Slice index 296; CT slice
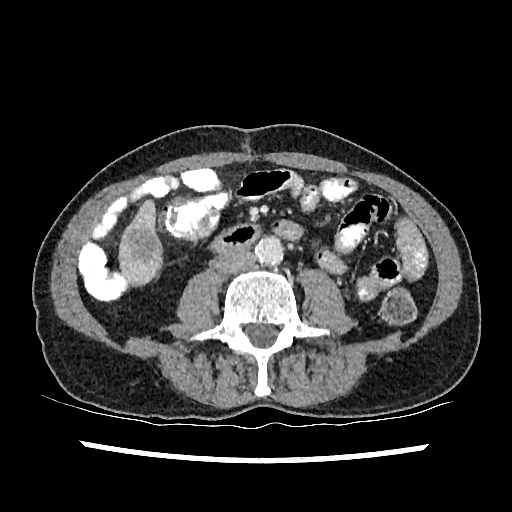

liver:
  - box=[120, 200, 161, 283]
hepatic_lesion:
  - box=[127, 229, 159, 260]